Slice 86/155; Image width 240 mm; Head
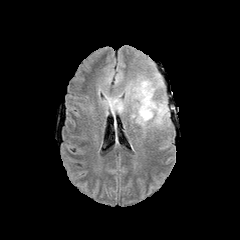
FLAIR MRI.
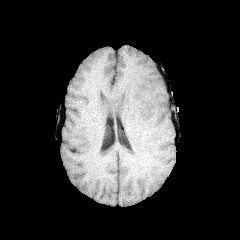
T1-weighted MR.
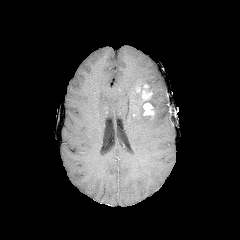
Post-contrast T1-weighted magnetic resonance.
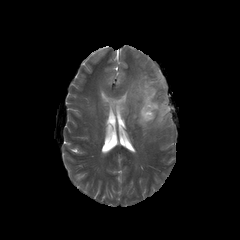
Same slice, T2-weighted magnetic resonance.
The enhancing tumor is bounded by box=[136, 84, 153, 115]. 2 edema regions are located at box=[115, 74, 123, 84]; box=[99, 71, 170, 130]. The non-enhancing tumor core is at box=[134, 80, 153, 119].